FLAIR MR.
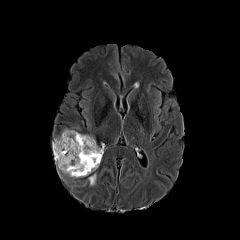
T1-weighted magnetic resonance.
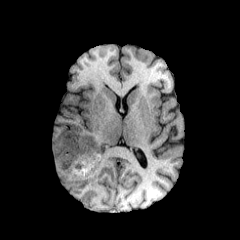
Post-contrast T1-weighted magnetic resonance.
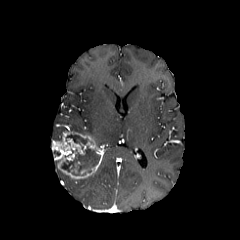
T2-weighted magnetic resonance.
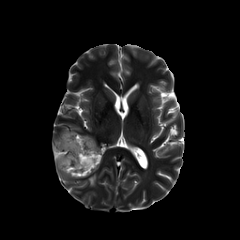
Head.
enhancing_tumor:
  - {"x1": 52, "y1": 131, "x2": 103, "y2": 178}
edema:
  - {"x1": 88, "y1": 174, "x2": 96, "y2": 186}
non-enhancing_tumor_core:
  - {"x1": 66, "y1": 132, "x2": 87, "y2": 150}
  - {"x1": 60, "y1": 146, "x2": 100, "y2": 175}